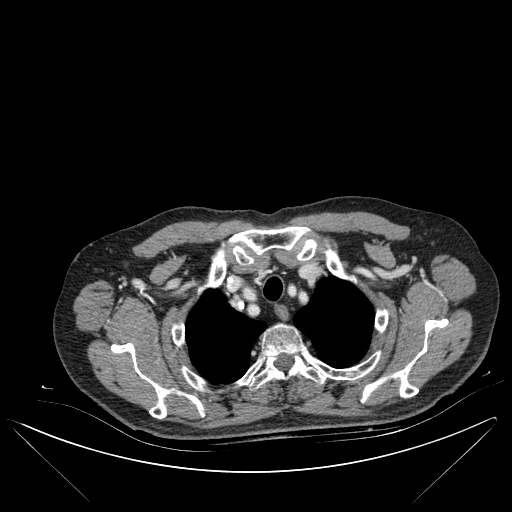
CT scan slice.

Annotated regions:
* lung: (264,277,282,300), (294,276,373,367), (186,289,265,383)
* bone: (209,248,226,287), (237,332,380,386), (325,248,343,278), (111,343,204,418), (375,309,387,331), (361,319,448,402), (172,324,184,345), (182,367,204,389), (297,239,316,260), (228,226,309,264)